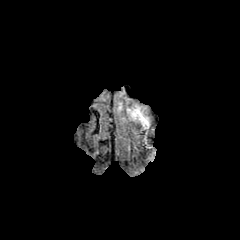
FLAIR MR image.
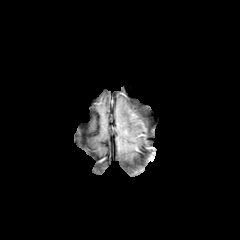
Same slice, T1-weighted MR.
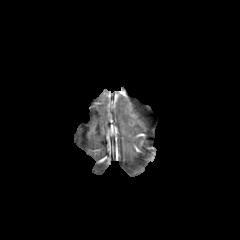
Post-contrast T1-weighted magnetic resonance of the same slice.
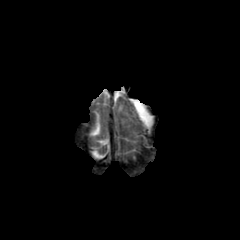
Same slice, T2-weighted MR.
240x240 px
2 edema regions are located at box=[129, 102, 149, 126]; box=[115, 91, 125, 98].